CT slice; 512x512; Field of view 475 mm wide, 2.50 mm slice spacing
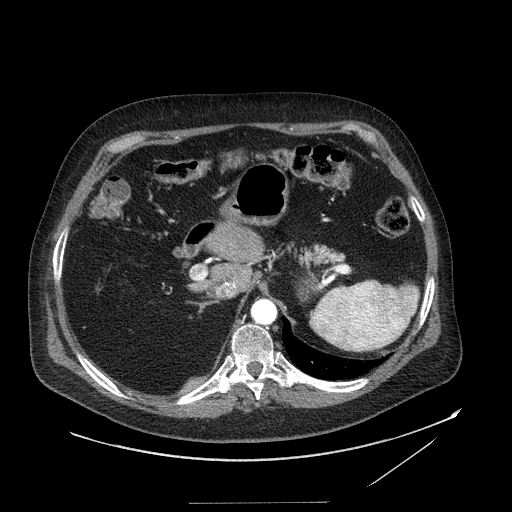
Pancreas at x1=290, y1=244, x2=346, y2=269.